Head | CT slice
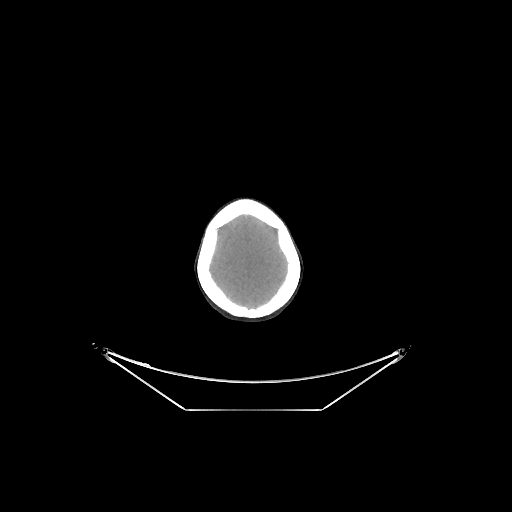 The brain is bounded by region(209, 214, 288, 309).